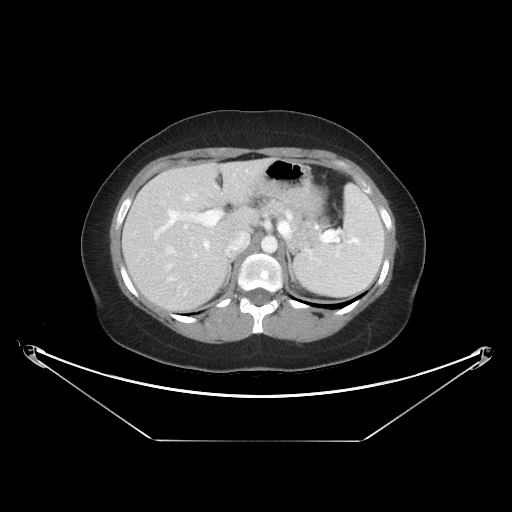
CT slice

Findings:
• pancreas: l=291, t=212, r=319, b=249; l=259, t=200, r=286, b=212
• pancreatic tumor: l=305, t=220, r=321, b=238